FLAIR MRI.
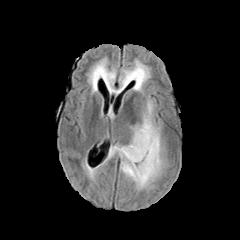
T1-weighted MR image.
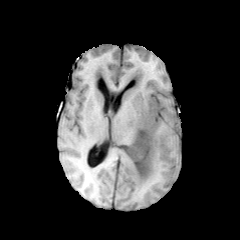
Post-contrast T1-weighted MR image.
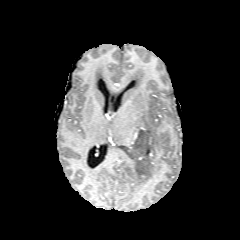
T2-weighted magnetic resonance.
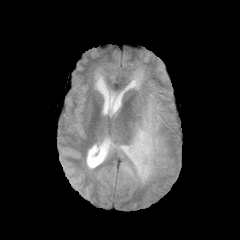
Annotated regions:
* non-enhancing tumor core: [120, 126, 153, 182]
* edema: [90, 66, 112, 87], [111, 60, 150, 94], [109, 95, 165, 188]